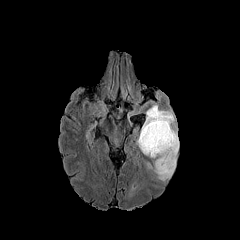
FLAIR MRI.
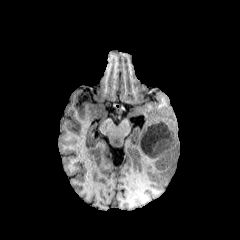
Same slice, T1-weighted MR image.
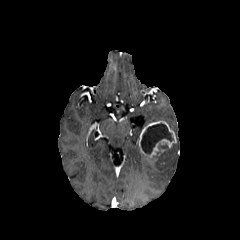
Post-contrast T1-weighted MR.
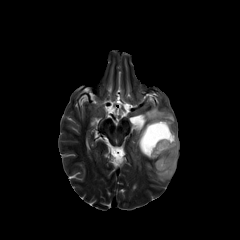
T2-weighted MR image of the same slice.
2 edema regions are located at 142 104 174 130, 145 126 179 181. The enhancing tumor is at 136 121 176 157. The non-enhancing tumor core is located at 140 123 173 154.